Computed tomography 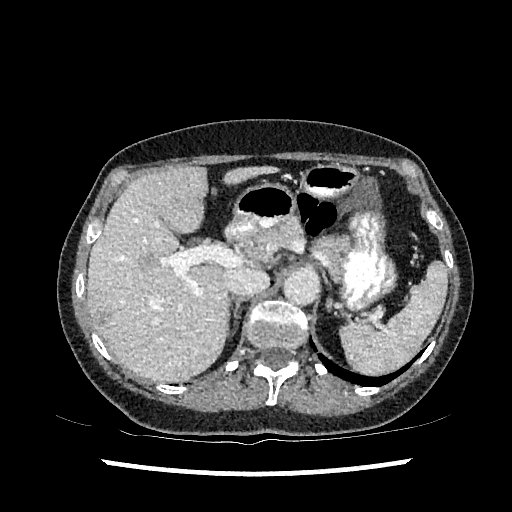
liver lesion: left=89, top=300, right=110, bottom=325; left=139, top=254, right=154, bottom=269 | liver: left=226, top=167, right=276, bottom=183; left=88, top=167, right=226, bottom=381